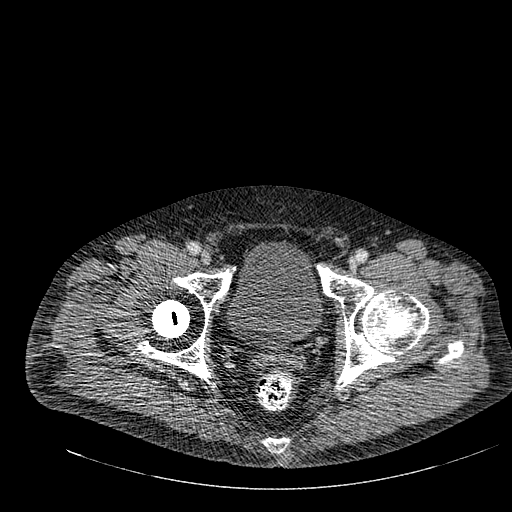
CT. Urinary bladder — box(227, 241, 323, 351).